MRI. Cardiac. Slice 26/100. 320x320 px.
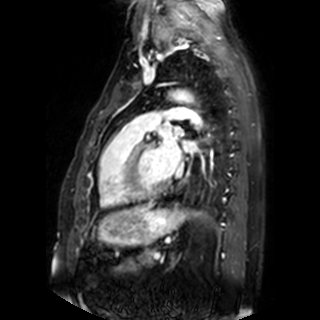 {"left_atrium": ["(x1=185, y1=141, x2=194, y2=151)", "(x1=174, y1=127, x2=182, y2=134)", "(x1=158, y1=137, x2=180, y2=174)"]}